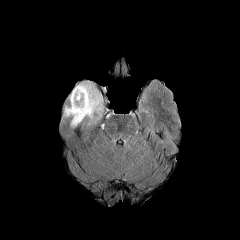
FLAIR magnetic resonance.
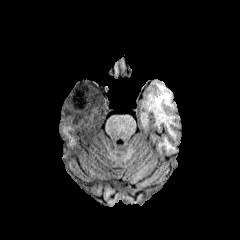
T1-weighted MR.
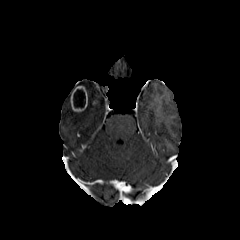
Post-contrast T1-weighted MRI.
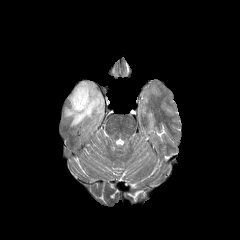
T2-weighted magnetic resonance.
Image size 240x240, Brain
Enhancing tumor — l=70, t=85, r=87, b=111.
Edema — l=61, t=81, r=104, b=128.
Non-enhancing tumor core — l=73, t=88, r=85, b=108.